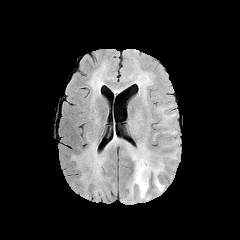
FLAIR magnetic resonance.
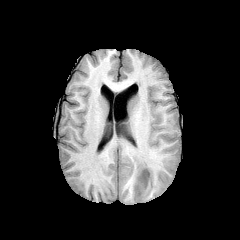
T1-weighted MR image.
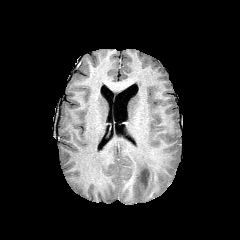
Post-contrast T1-weighted MRI.
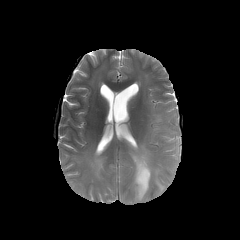
Same slice, T2-weighted magnetic resonance.
240x240
Findings:
* non-enhancing tumor core: (136,169,149,188)
* edema: (78,144,105,179), (128,146,164,199)